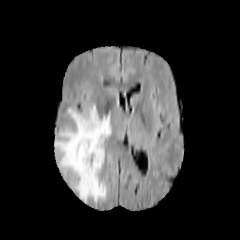
FLAIR MR image.
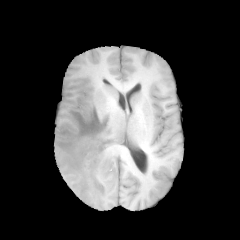
T1-weighted magnetic resonance.
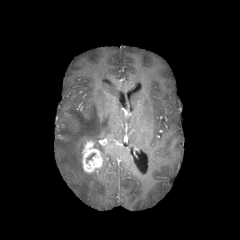
Post-contrast T1-weighted MRI.
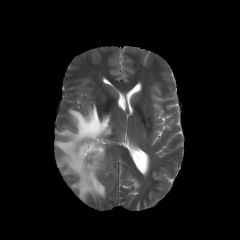
Same slice, T2-weighted MR image.
Head; 240x240
Non-enhancing tumor core: [86, 153, 95, 163].
Enhancing tumor: [81, 140, 102, 172].
Edema: [55, 105, 111, 202].